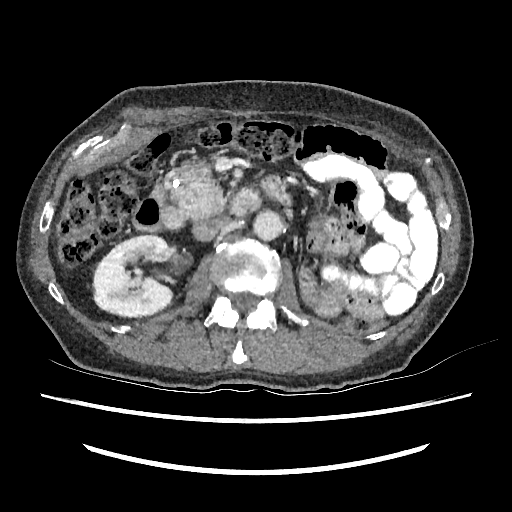

Abdomen. CT.

kidney: 94, 236, 173, 316